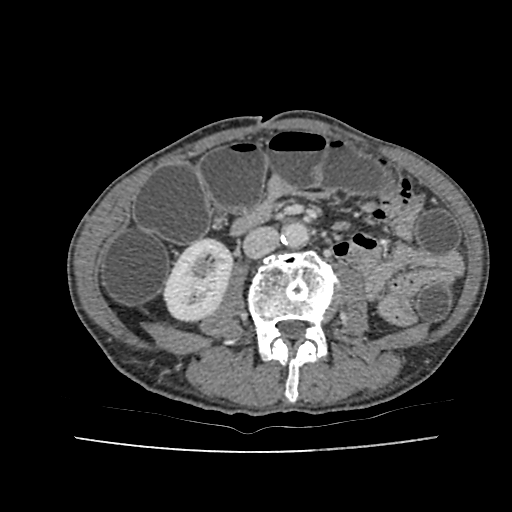

Abdomen. CT.
Annotated regions:
• kidney: bbox=[165, 240, 231, 320]